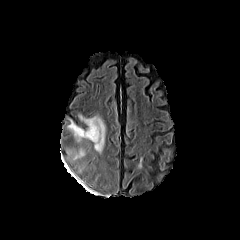
FLAIR MR.
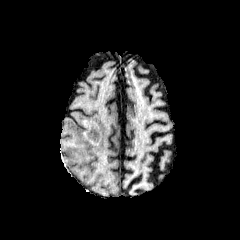
T1-weighted MR.
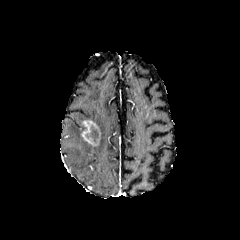
Post-contrast T1-weighted MRI.
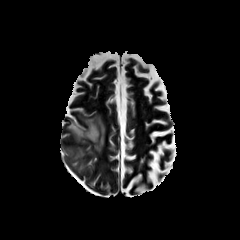
T2-weighted MR image.
The non-enhancing tumor core is located at 91, 129, 98, 140. The enhancing tumor lies within 80, 120, 100, 146. 3 edema regions are bounded by 74, 147, 85, 158; 67, 117, 84, 142; 78, 113, 106, 153.